Slice 140 of 217, CT image 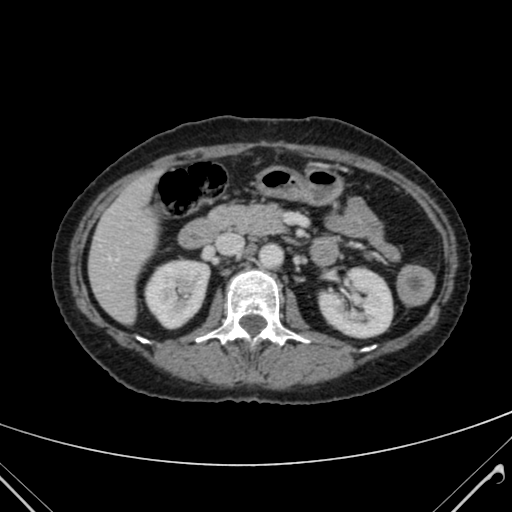

The liver lies within 89, 173, 158, 319. 2 kidney regions appear at 146, 262, 208, 326; 320, 269, 391, 336.